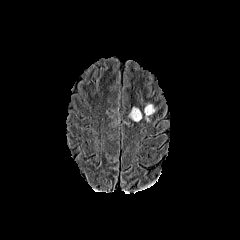
FLAIR MR image.
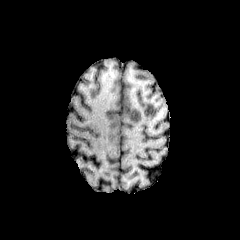
Same slice, T1-weighted MRI.
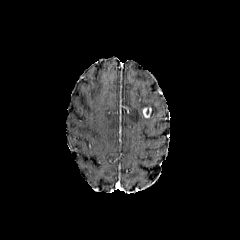
Same slice, post-contrast T1-weighted MR.
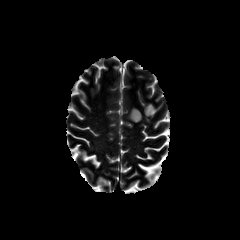
T2-weighted MR image.
The edema appears at <bbox>129, 107, 142, 121</bbox>. The enhancing tumor is at <bbox>142, 107, 151, 117</bbox>. The non-enhancing tumor core lies within <bbox>145, 105, 153, 118</bbox>.